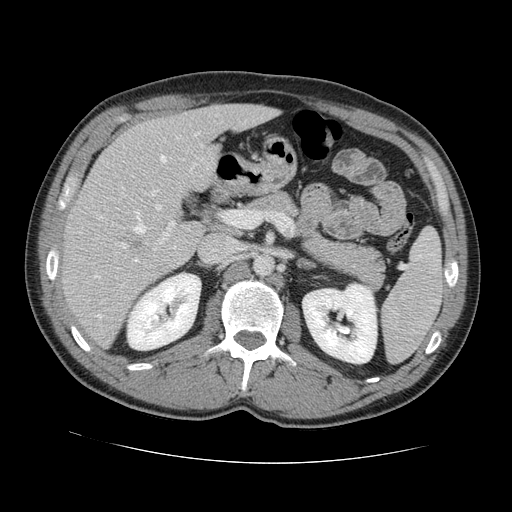
CT slice. 512x512 px. Liver. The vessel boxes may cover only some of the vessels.
[15/19] hepatic vessel: (93, 275, 99, 278), (178, 186, 181, 190), (185, 227, 190, 230), (97, 215, 102, 218), (160, 155, 165, 161), (150, 190, 157, 195), (194, 132, 198, 135), (96, 314, 101, 318), (158, 222, 173, 242), (133, 259, 137, 261), (156, 205, 160, 209), (134, 210, 145, 233), (175, 137, 179, 139), (189, 162, 196, 171), (115, 243, 127, 247) | liver tumor: (128, 235, 146, 248)